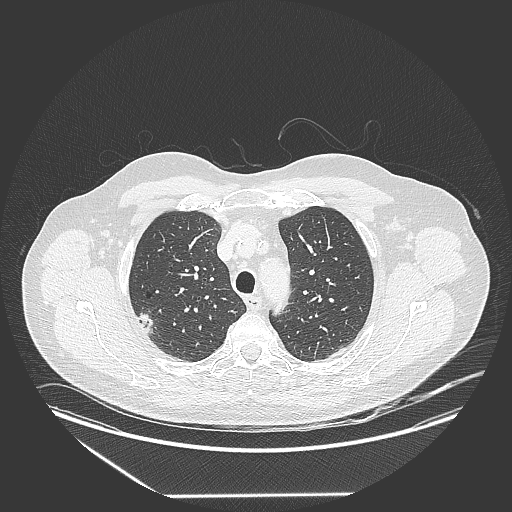

512x512 px. Computed tomography.

The lung tumor is at x1=136, y1=309, x2=154, y2=336.